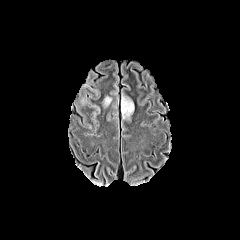
FLAIR MR image.
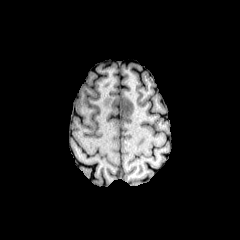
T1-weighted MR image.
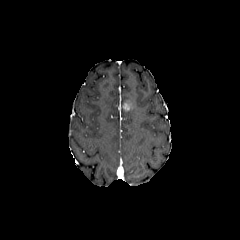
Post-contrast T1-weighted MR.
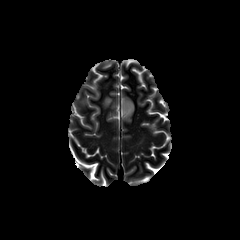
T2-weighted MR image.
Findings:
* edema: bbox(121, 93, 134, 118); bbox(103, 97, 112, 106)
* enhancing tumor: bbox(123, 103, 133, 110)